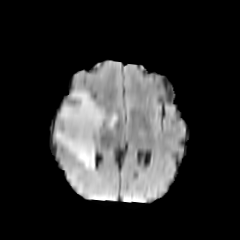
FLAIR MR image.
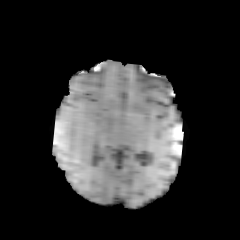
T1-weighted MR image.
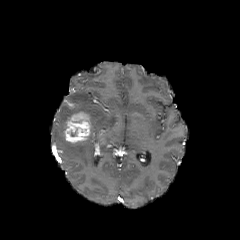
Same slice, post-contrast T1-weighted magnetic resonance.
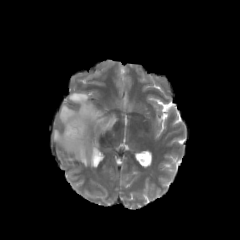
Same slice, T2-weighted MRI.
The enhancing tumor is located at x1=64 y1=111 x2=92 y2=142. The edema is bounded by x1=53 y1=92 x2=118 y2=168.